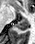 MR image | Hippocampus
<segmentation>
  <anterior_hippocampus>x1=21 y1=18 x2=26 y2=20</anterior_hippocampus>
  <posterior_hippocampus>x1=13 y1=21 x2=27 y2=30</posterior_hippocampus>
</segmentation>